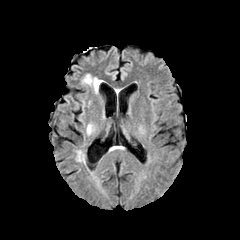
FLAIR MR image.
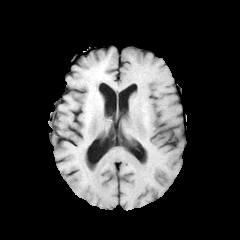
T1-weighted MRI of the same slice.
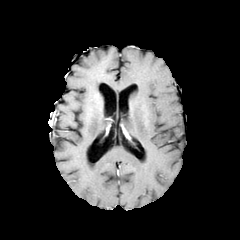
Post-contrast T1-weighted MR image.
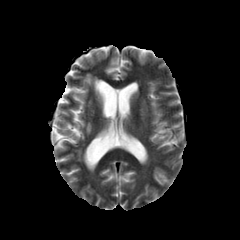
T2-weighted MRI.
Brain.
Annotated regions:
* edema: left=82, top=74, right=103, bottom=95; left=86, top=122, right=95, bottom=135; left=76, top=150, right=85, bottom=161